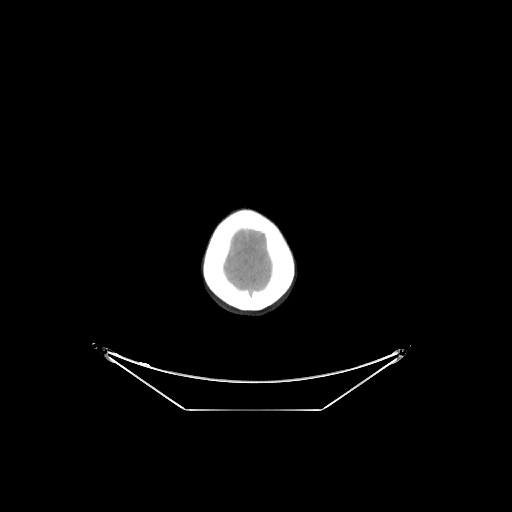

512x512. CT slice.

Brain — 223,229,272,297.